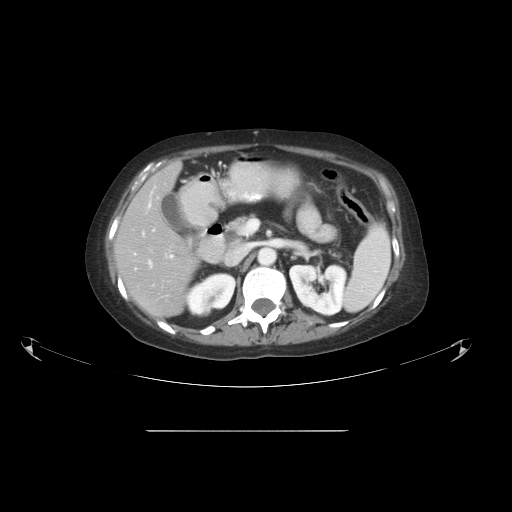

CT; 512x512 px
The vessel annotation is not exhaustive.
* hepatic vessel: (134, 253, 135, 254), (142, 231, 144, 235), (148, 190, 152, 208), (165, 255, 173, 258), (153, 187, 156, 189), (152, 229, 154, 231), (148, 260, 152, 267), (135, 267, 136, 269), (188, 294, 190, 303), (157, 197, 158, 198)